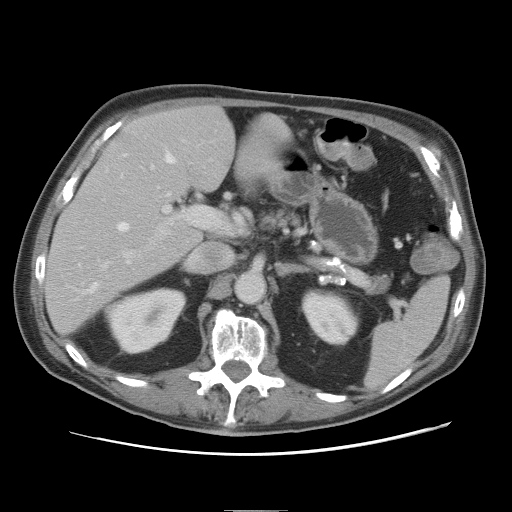 Image size 512x512, Computed tomography
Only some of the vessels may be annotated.
Annotated regions:
- hepatic vessel: [152, 166, 154, 168], [169, 207, 201, 227], [125, 252, 133, 263], [168, 193, 170, 195], [84, 282, 98, 293], [118, 222, 128, 231], [80, 265, 81, 266], [166, 152, 175, 163], [163, 206, 172, 213], [166, 231, 169, 233], [103, 263, 108, 268]